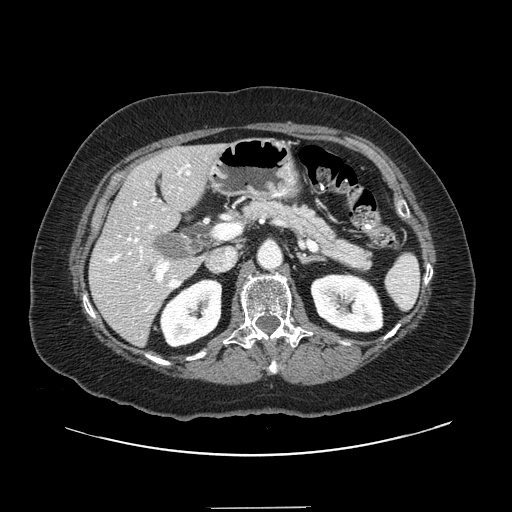
CT slice
Pancreas = (left=238, top=197, right=373, bottom=272).